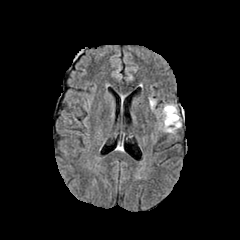
FLAIR MR.
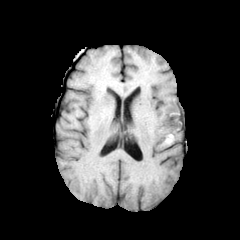
T1-weighted magnetic resonance.
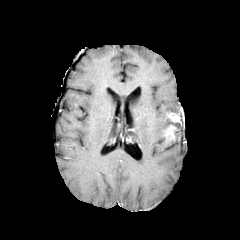
Same slice, post-contrast T1-weighted MR.
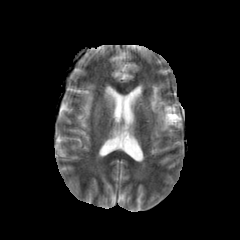
T2-weighted MRI.
Head; 240x240 px
2 edema regions are bounded by 165, 124, 181, 139; 149, 97, 179, 136. The non-enhancing tumor core lies within 166, 108, 183, 125. 2 enhancing tumor regions are located at 167, 125, 175, 133; 166, 113, 180, 122.